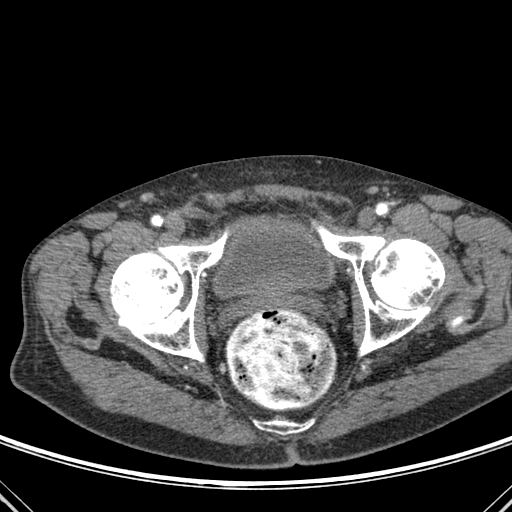 Computed tomography
Urinary bladder — l=213, t=214, r=252, b=239; l=319, t=217, r=330, b=227; l=212, t=212, r=337, b=299.
Bone — l=313, t=222, r=445, b=355; l=254, t=420, r=313, b=434; l=110, t=231, r=229, b=361; l=450, t=316, r=465, b=326.